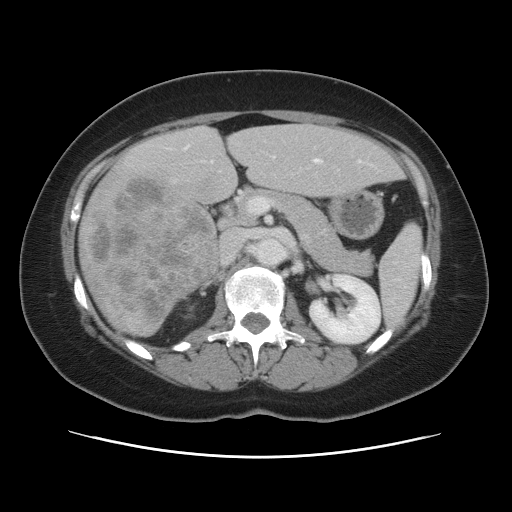 512x512; CT image; Liver

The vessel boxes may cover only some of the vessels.
{"hepatic_vessel": ["box(314, 158, 322, 163)", "box(369, 164, 374, 166)", "box(248, 197, 270, 212)", "box(210, 160, 212, 162)", "box(358, 160, 361, 162)"], "liver_tumor": ["box(82, 177, 213, 323)"]}